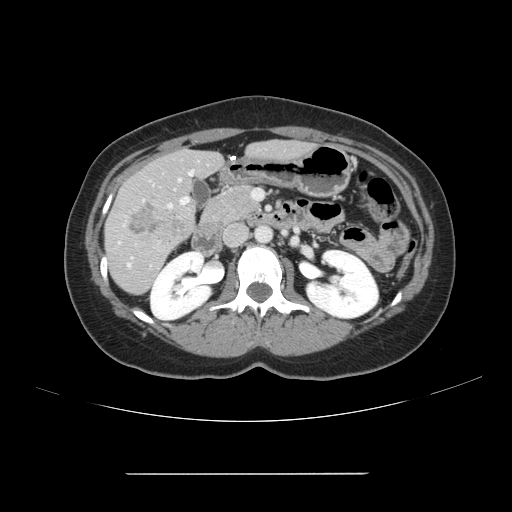

CT
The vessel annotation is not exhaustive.
The liver tumor is located at 131:203:188:241. 5 hepatic vessel regions are bounded by 168:204:171:207, 178:179:180:181, 180:197:188:203, 128:264:130:266, 189:170:193:175.